CT 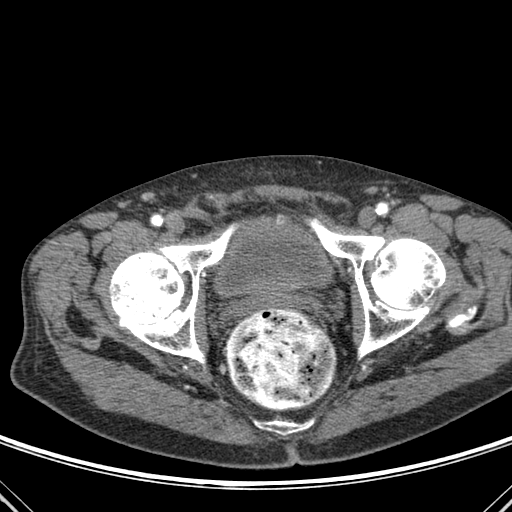

4 bone regions appear at x1=309, y1=219, x2=445, y2=357; x1=109, y1=225, x2=236, y2=363; x1=448, y1=306, x2=476, y2=328; x1=255, y1=420, x2=312, y2=434.